FLAIR MR.
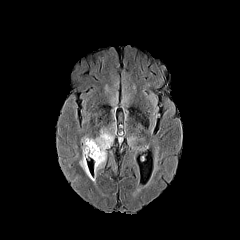
T1-weighted MRI.
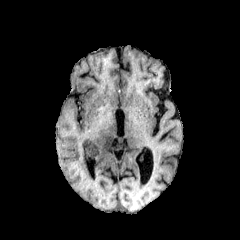
Post-contrast T1-weighted magnetic resonance.
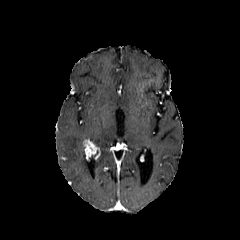
T2-weighted magnetic resonance.
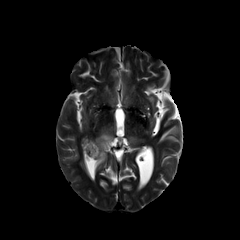
Brain, Image size 240x240
The enhancing tumor is located at (84, 140, 100, 159). 2 edema regions appear at (90, 129, 114, 169), (79, 151, 95, 181).